Hippocampus | MR image | Image width 38 mm
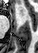

The anterior hippocampus is located at (left=20, top=9, right=24, bottom=17).